Slice index 66
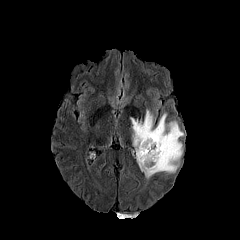
FLAIR MRI.
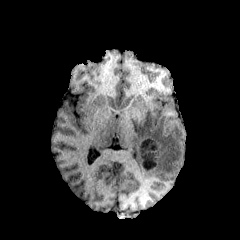
Same slice, T1-weighted magnetic resonance.
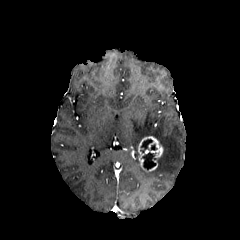
Post-contrast T1-weighted MRI.
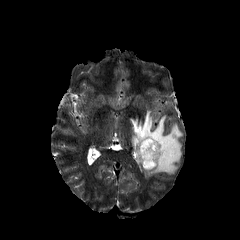
T2-weighted MR.
Edema — x1=130 y1=110 x2=183 y2=178.
Enhancing tumor — x1=137 y1=136 x2=163 y2=171.
Non-enhancing tumor core — x1=140 y1=139 x2=152 y2=152, x1=142 y1=152 x2=156 y2=170.